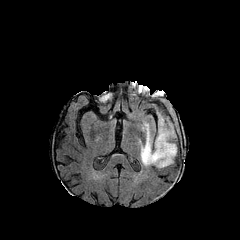
FLAIR magnetic resonance.
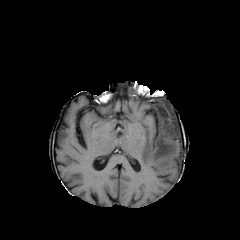
Same slice, T1-weighted MRI.
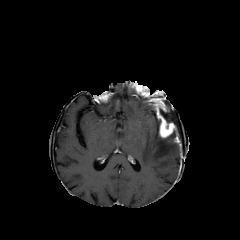
Post-contrast T1-weighted MR of the same slice.
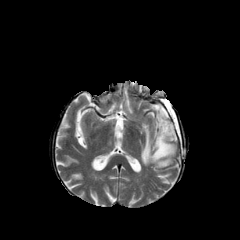
Same slice, T2-weighted MR.
Image size 240x240
Edema: bounding box (x1=138, y1=115, x2=176, y2=169).
Non-enhancing tumor core: bounding box (x1=159, y1=99, x2=174, y2=122), (x1=149, y1=104, x2=160, y2=136), (x1=161, y1=127, x2=181, y2=146), (x1=152, y1=92, x2=163, y2=103).
Enhancing tumor: bounding box (x1=151, y1=97, x2=175, y2=137).